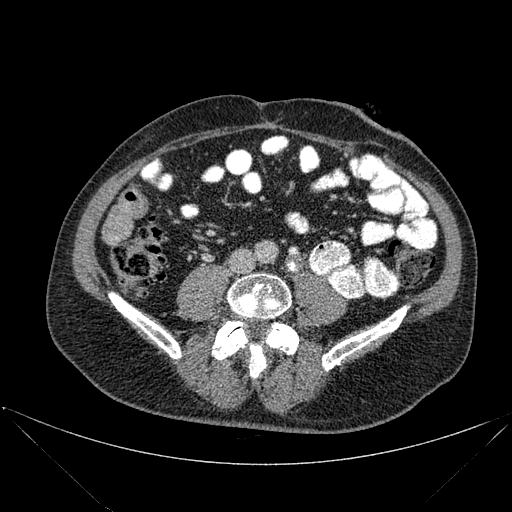
CT slice

Bone = [322, 306, 407, 370], [109, 293, 181, 358], [249, 344, 266, 377], [227, 274, 291, 318], [212, 321, 247, 359], [266, 323, 298, 354].